Computed tomography. 512x512 px. Abdomen.
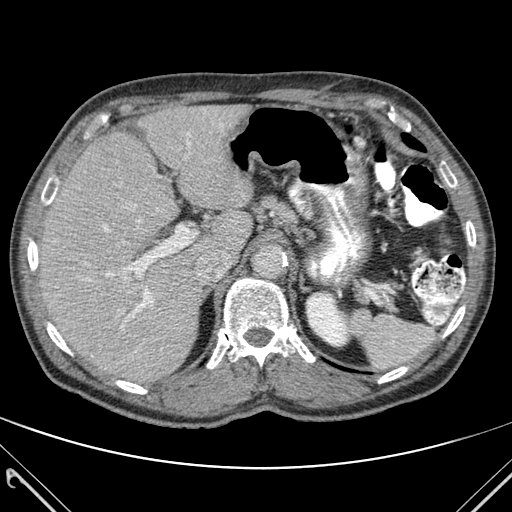 {"bone": ["rect(207, 279, 314, 368)", "rect(441, 162, 456, 186)", "rect(443, 306, 464, 336)", "rect(47, 323, 70, 353)", "rect(41, 175, 56, 205)", "rect(116, 381, 146, 393)", "rect(28, 239, 37, 269)", "rect(378, 367, 406, 382)", "rect(466, 221, 475, 245)"], "lung": ["rect(402, 133, 424, 151)"], "liver": ["rect(40, 104, 253, 384)"], "kidney": ["rect(307, 293, 350, 345)"]}